CT scan slice | 512x512
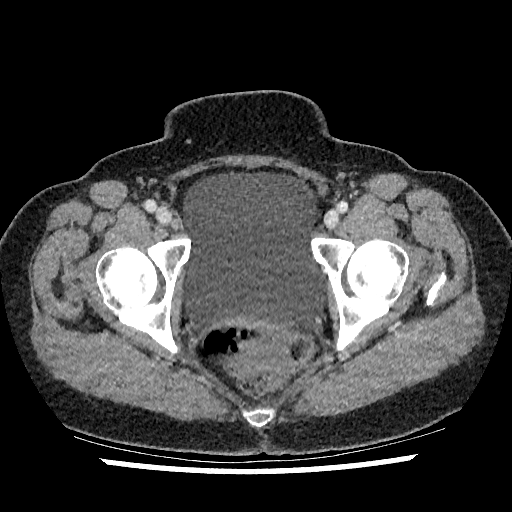 The urinary bladder appears at 183:171:328:329.